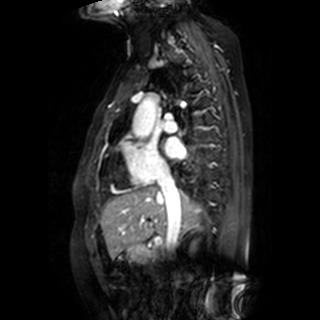 320x320; Heart; MR

Left atrium: [164, 137, 185, 157].